FLAIR MR image.
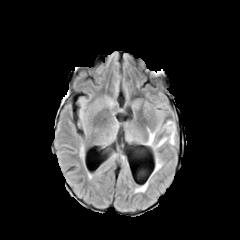
T1-weighted magnetic resonance.
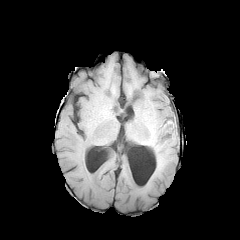
Post-contrast T1-weighted magnetic resonance.
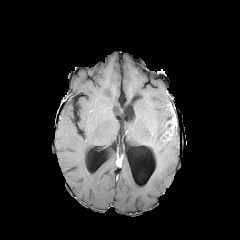
T2-weighted MRI.
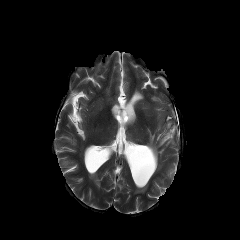
240x240 px | Head
Findings:
* edema: [x1=155, y1=152, x2=161, y2=170], [x1=135, y1=183, x2=147, y2=192], [x1=147, y1=130, x2=176, y2=151]